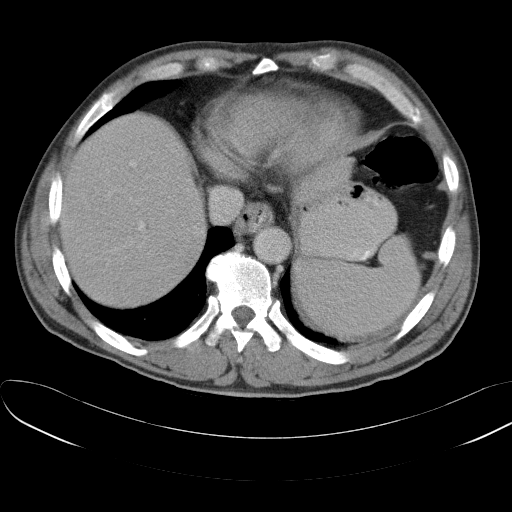
Computed tomography.
spleen: (296, 237, 419, 338)